FLAIR magnetic resonance.
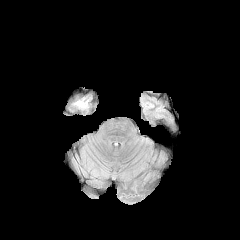
T1-weighted MR.
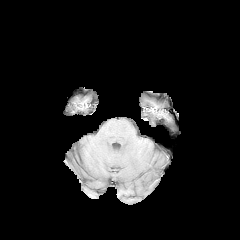
Post-contrast T1-weighted MR image.
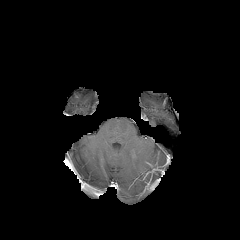
T2-weighted magnetic resonance.
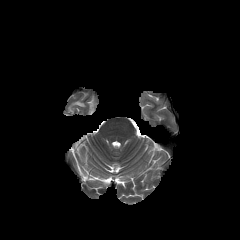
Brain, 240x240 px
Findings:
* edema: (left=74, top=99, right=87, bottom=108)